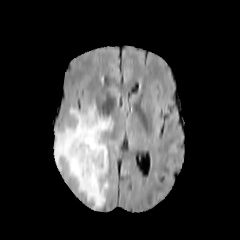
FLAIR MR image.
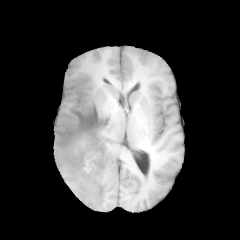
Same slice, T1-weighted magnetic resonance.
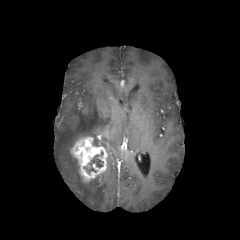
Same slice, post-contrast T1-weighted MR image.
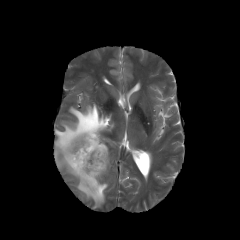
Same slice, T2-weighted MR.
<segmentation>
  <enhancing_tumor>x1=71, y1=136, x2=107, y2=182</enhancing_tumor>
  <non-enhancing_tumor_core>x1=84, y1=157, x2=102, y2=174</non-enhancing_tumor_core>
  <edema>x1=53, y1=102, x2=113, y2=208</edema>
</segmentation>